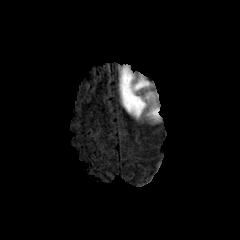
FLAIR MRI.
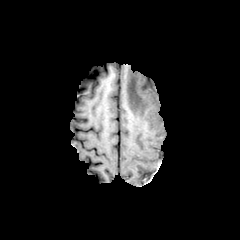
Same slice, T1-weighted MR.
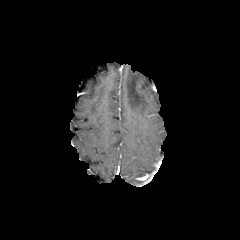
Post-contrast T1-weighted MR.
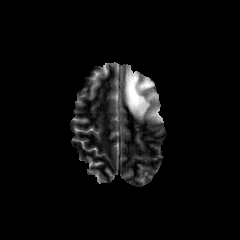
T2-weighted magnetic resonance.
Brain
The edema is located at region(119, 67, 160, 123).